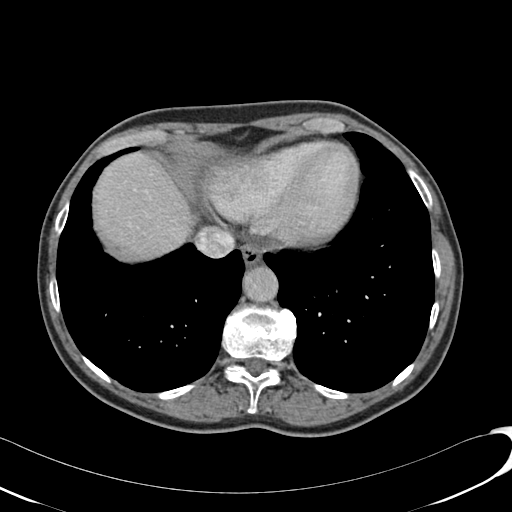
CT

The liver is at bbox=[95, 155, 195, 258].